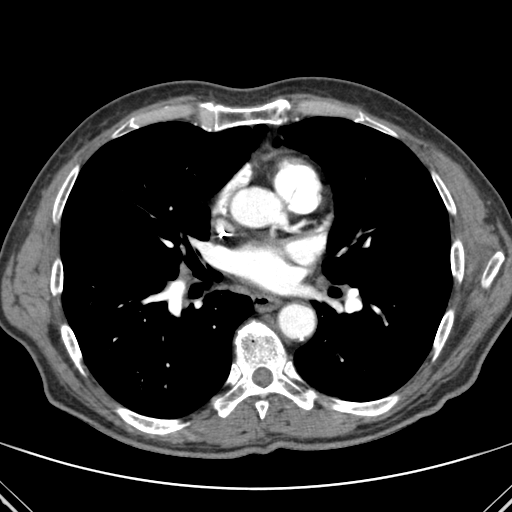

Chest. CT scan slice. 512x512 px.

lung:
  - [x1=60, y1=121, x2=268, y2=418]
  - [x1=273, y1=117, x2=452, y2=401]
  - [x1=328, y1=287, x2=341, y2=297]
bone:
  - [x1=432, y1=173, x2=455, y2=214]
  - [x1=200, y1=99, x2=290, y2=130]
  - [x1=330, y1=395, x2=398, y2=415]
  - [x1=482, y1=252, x2=504, y2=287]
  - [x1=50, y1=259, x2=62, y2=295]
  - [x1=53, y1=166, x2=78, y2=221]
  - [x1=116, y1=408, x2=188, y2=434]
  - [x1=451, y1=239, x2=464, y2=281]
  - [x1=353, y1=113, x2=396, y2=135]
  - [x1=61, y1=325, x2=83, y2=373]
  - [x1=433, y1=310, x2=453, y2=359]
  - [x1=213, y1=320, x2=317, y2=418]
  - [x1=113, y1=118, x2=140, y2=136]
  - [x1=151, y1=280, x2=184, y2=315]